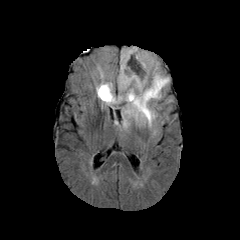
FLAIR magnetic resonance.
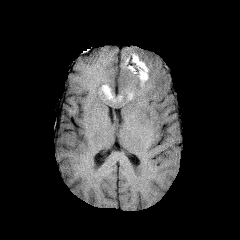
Same slice, T1-weighted MR image.
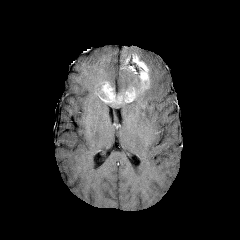
Same slice, post-contrast T1-weighted MR image.
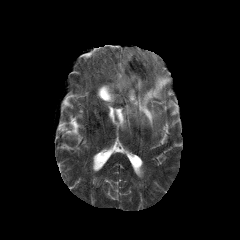
T2-weighted MR image.
Brain.
Annotated regions:
- edema: [118,50,141,91], [121,68,169,128]
- non-enhancing tumor core: [111,70,144,105]
- enhancing tumor: [138,63,149,92], [100,84,119,103], [124,87,137,102]